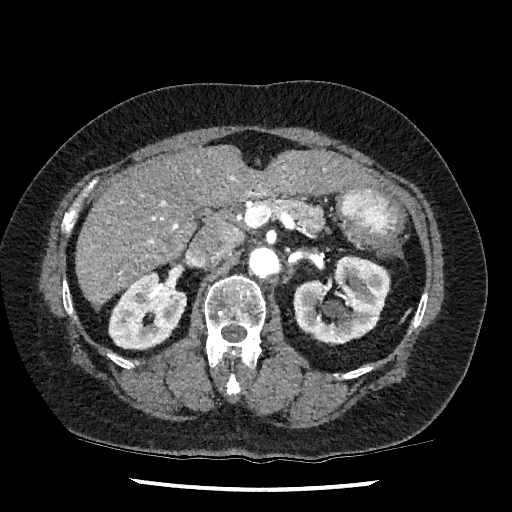 Computed tomography

<segmentation>
  <kidney>bbox=[294, 257, 389, 343]; bbox=[109, 265, 186, 349]</kidney>
  <liver>bbox=[76, 146, 373, 308]</liver>
</segmentation>